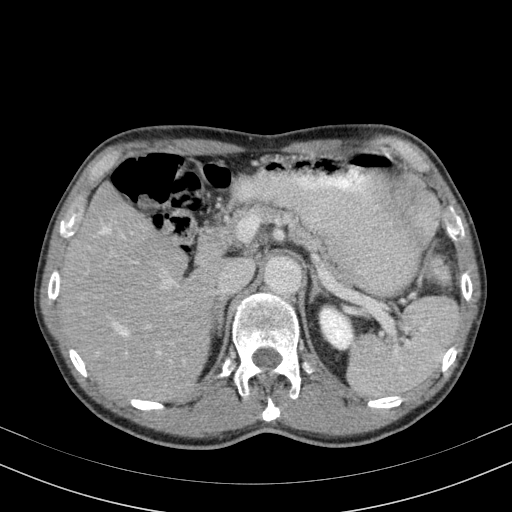
512x512. Computed tomography.
The kidney appears at (left=321, top=309, right=351, bottom=348). The liver appears at (left=58, top=180, right=254, bottom=402).